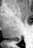 Hippocampus; MRI slice
{
  "posterior_hippocampus": [
    "x1=11, y1=38, x2=20, y2=41"
  ]
}